Computed tomography 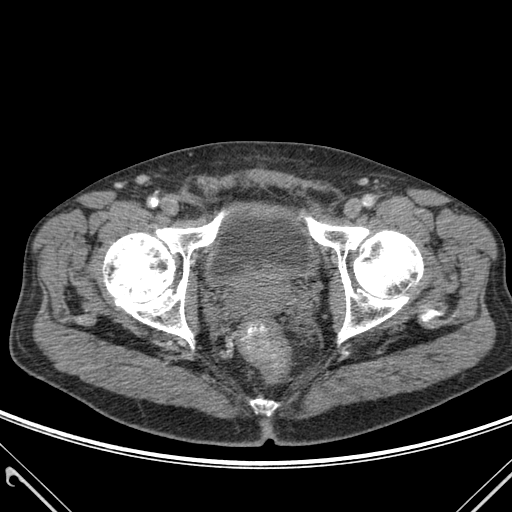 4 bone regions are bounded by box(305, 217, 423, 342); box(103, 213, 223, 347); box(422, 310, 439, 320); box(251, 399, 277, 414).